FLAIR magnetic resonance.
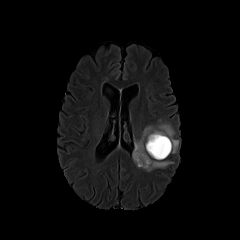
T1-weighted MRI.
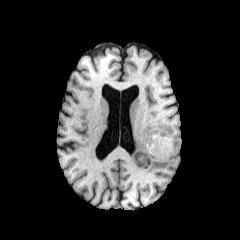
Post-contrast T1-weighted MR.
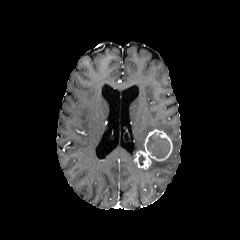
T2-weighted MRI.
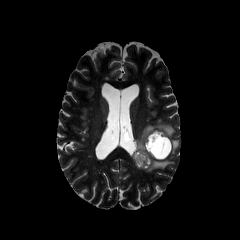
enhancing tumor: (x1=133, y1=129, x2=172, y2=169) | edema: (x1=144, y1=159, x2=174, y2=172), (x1=135, y1=118, x2=178, y2=153) | non-enhancing tumor core: (x1=146, y1=132, x2=170, y2=159)